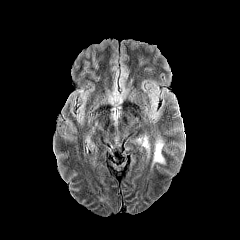
FLAIR MR image.
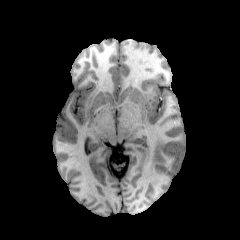
Same slice, T1-weighted magnetic resonance.
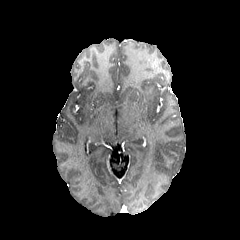
Post-contrast T1-weighted MRI.
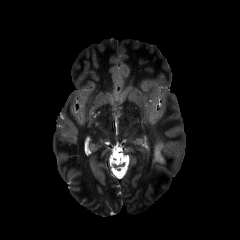
T2-weighted MRI of the same slice.
Image size 240x240
The edema is bounded by 152, 140, 164, 166.